CT image. Slice 534/733.
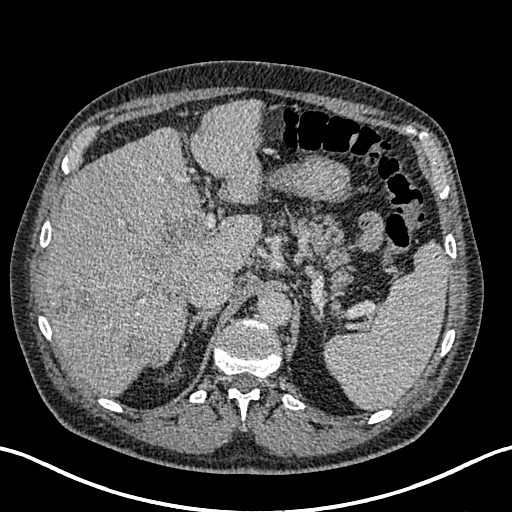 2 liver regions are located at bbox(191, 100, 262, 204); bbox(45, 126, 262, 395). 3 liver lesion regions are bounded by bbox(144, 219, 200, 294); bbox(56, 282, 94, 314); bbox(124, 333, 163, 364).